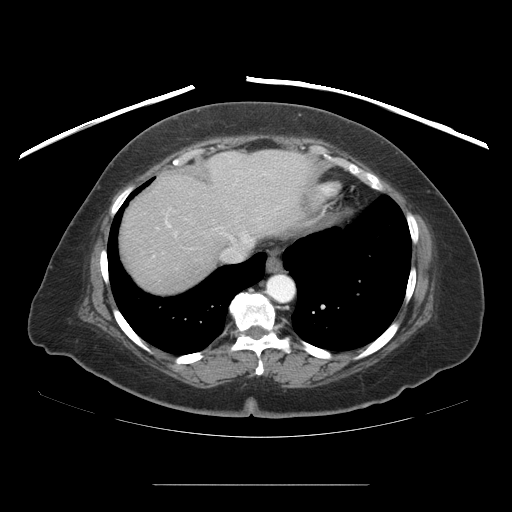
Liver | Computed tomography

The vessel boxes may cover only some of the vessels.
Findings:
* hepatic vessel: [216, 227, 223, 233], [166, 218, 170, 227], [234, 178, 237, 184], [221, 233, 251, 261], [258, 217, 261, 219], [231, 170, 242, 173]